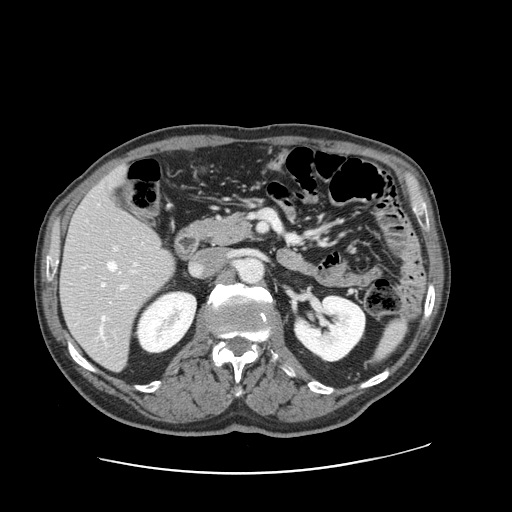 Abdomen | CT image
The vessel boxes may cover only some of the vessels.
7 hepatic vessel regions appear at 114:248:116:249, 134:264:136:265, 108:262:115:270, 101:317:105:321, 99:327:103:338, 102:283:104:285, 120:285:125:288.